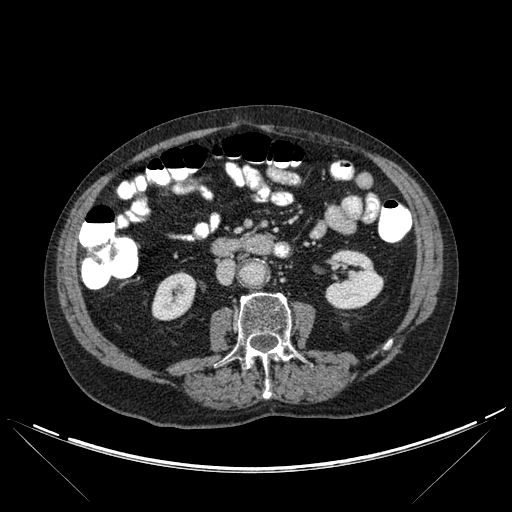 Abdomen, CT
2 bone regions are bounded by 263:380:271:397, 225:293:292:369. 2 kidney regions are bounded by 326:251:382:308, 152:273:195:319.